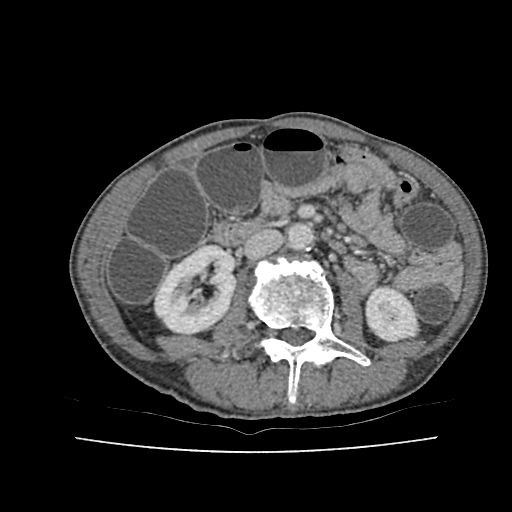 512x512 px, Abdomen, Computed tomography
2 kidney regions are bounded by [x1=366, y1=288, x2=415, y2=340], [x1=155, y1=246, x2=234, y2=333].